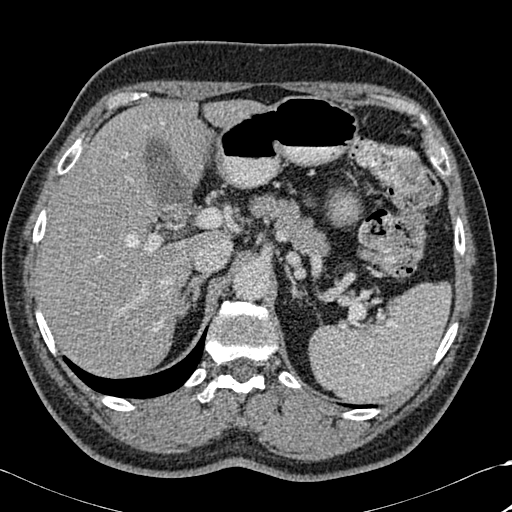 512x512 | CT slice
Liver: rect(41, 102, 205, 377); rect(209, 101, 254, 126).
Lung: rect(63, 327, 207, 398); rect(343, 404, 376, 408).
Bone: rect(434, 324, 456, 363); rect(103, 396, 133, 411); rect(279, 372, 299, 387); rect(37, 312, 54, 352); rect(344, 409, 378, 420); rect(186, 369, 205, 386); rect(455, 220, 464, 253); rect(33, 211, 46, 241); rect(69, 139, 80, 156); rect(199, 302, 276, 401).